Slice 15 of 38, CT image, 512x512 px 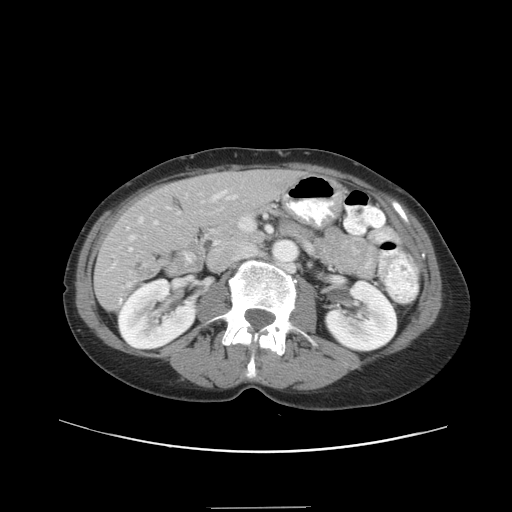 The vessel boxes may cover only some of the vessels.
- hepatic vessel: 129, 235, 134, 240; 139, 217, 143, 222; 126, 227, 128, 229; 177, 211, 180, 214; 201, 200, 204, 202; 127, 282, 131, 286; 212, 190, 236, 201; 129, 247, 132, 250; 154, 220, 157, 224; 150, 208, 152, 210